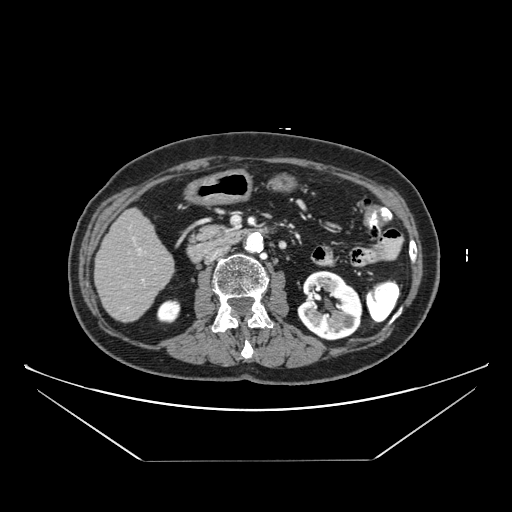 CT | Image size 512x512

The pancreas is located at 189,223,228,242.